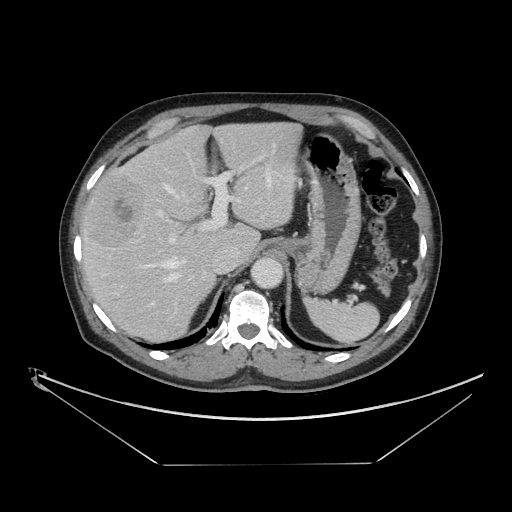

Liver | CT scan slice
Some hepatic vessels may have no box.
Liver tumor at [86,174,147,248].
Hepatic vessel at [266,172,270,186], [140,265,155,267], [204,272,205,274], [163,184,178,198], [170,234,174,243], [235,199,239,201], [241,167,243,169], [157,210,162,215], [167,273,179,280], [151,303,153,304], [162,257,184,267], [205,179,210,182].